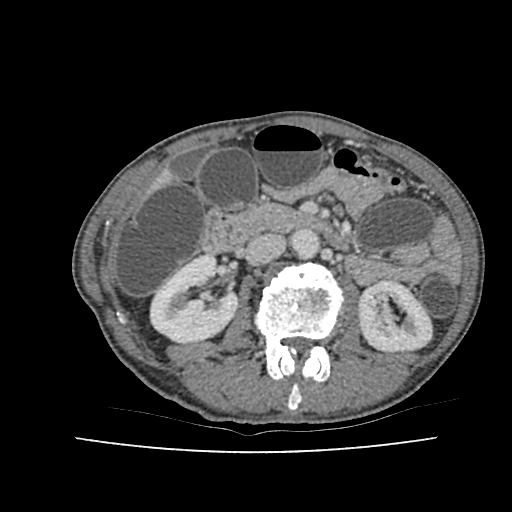

Image size 512x512; CT slice
2 kidney regions are bounded by bbox=[151, 255, 237, 342]; bbox=[359, 281, 431, 351].